Magnetic resonance | Medial temporal lobe | Image width 32 mm | Slice 25/32

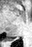 {"posterior_hippocampus": ["l=8, t=38, r=15, b=40"]}